Computed tomography. Field of view 344x344 mm. Image size 512x512.

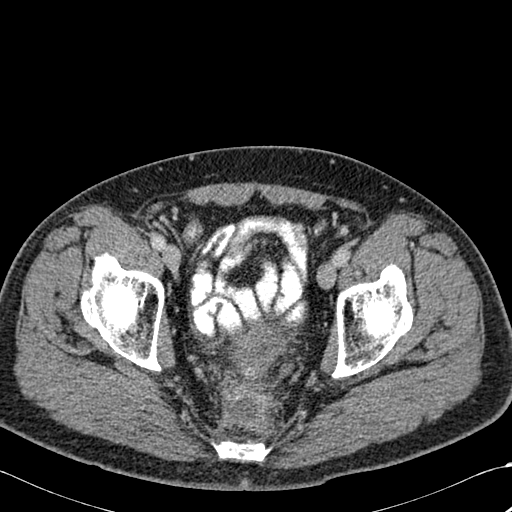
bone: <bbox>216, 442, 267, 460</bbox>, <bbox>81, 254, 163, 370</bbox>, <bbox>332, 264, 412, 377</bbox>